Head, Slice 99 of 155
FLAIR MR image.
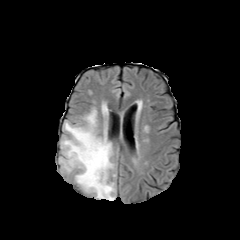
T1-weighted MR.
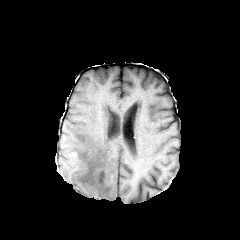
Post-contrast T1-weighted MR.
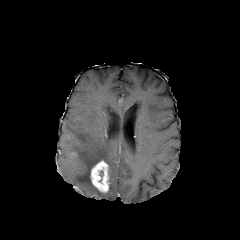
T2-weighted magnetic resonance.
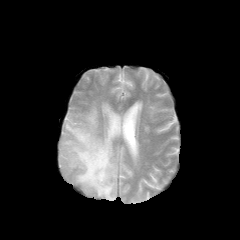
Edema — [102, 108, 107, 118], [61, 110, 116, 200].
Enhancing tumor — [90, 160, 109, 193].